240x240 px
FLAIR MR image.
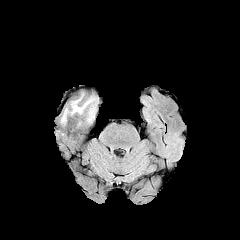
T1-weighted magnetic resonance.
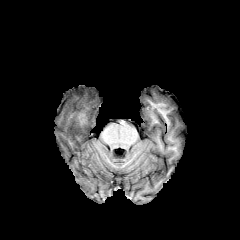
Post-contrast T1-weighted MR image.
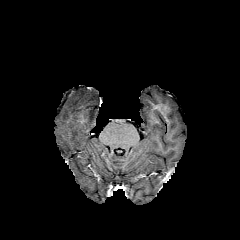
T2-weighted MR.
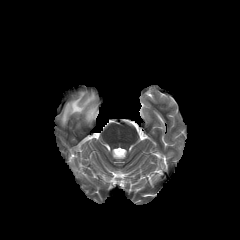
2 edema regions are located at <bbox>86, 104, 96, 123</bbox>, <bbox>61, 93, 97, 125</bbox>.